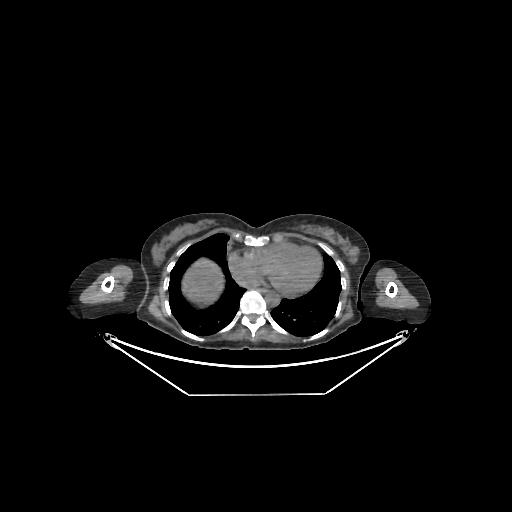
Liver. CT slice. Segmented structures:
- liver: <box>182,259,222,299</box>